Medial temporal lobe | Slice 29/35 | MR image

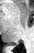 <segmentation>
  <posterior_hippocampus><box>11,44,15,45</box>, <box>6,45,8,46</box></posterior_hippocampus>
</segmentation>